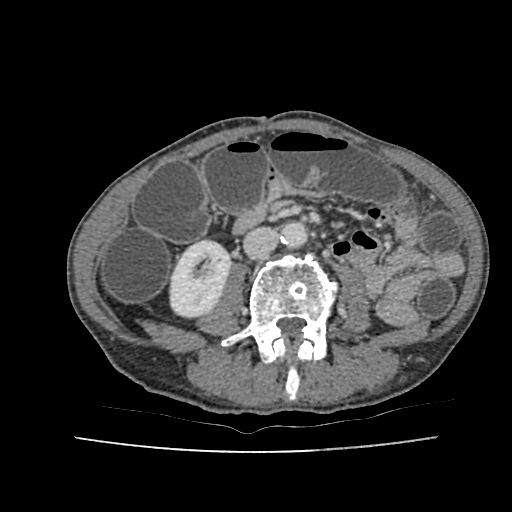
CT image. Abdomen. The kidney is bounded by box=[171, 241, 230, 316].